512x512, Abdomen, CT slice

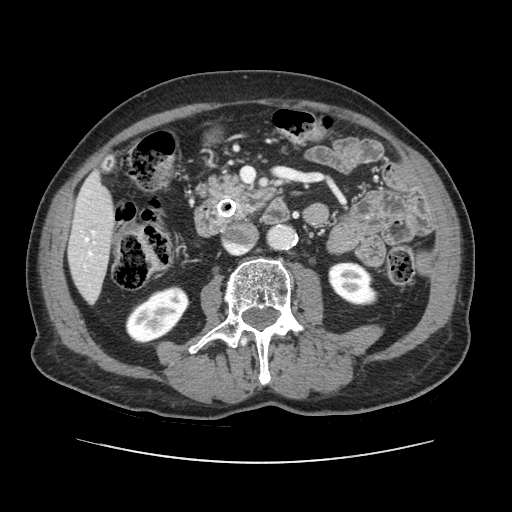
* pancreas: 227,186,273,218